CT scan slice; Liver; Field of view 403 mm wide, 1.50 mm slice spacing; Slice index 65 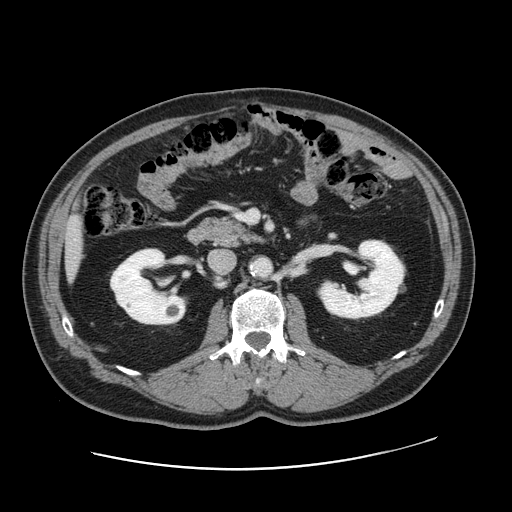 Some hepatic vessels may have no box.
2 hepatic vessel regions appear at (left=70, top=267, right=71, bottom=271), (left=72, top=218, right=77, bottom=221).